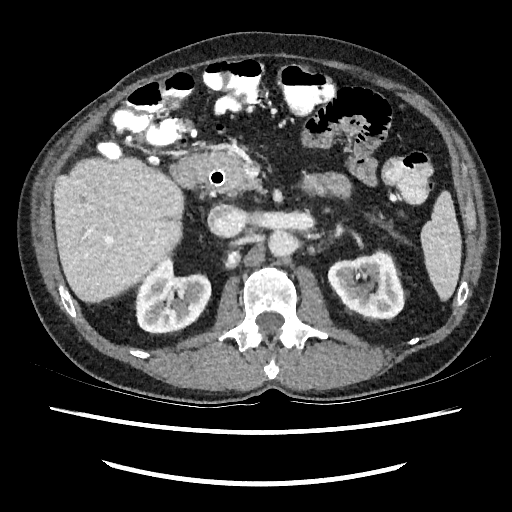
Computed tomography, 512x512 px

Segmented structures:
* kidney: bbox=[137, 259, 210, 332]; bbox=[328, 253, 403, 318]
* liver: bbox=[54, 157, 182, 301]